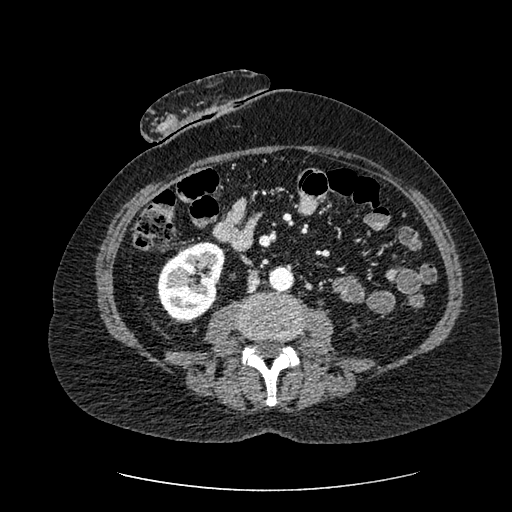

Abdomen, CT slice, 512x512
The kidney is bounded by 158 243 223 320.